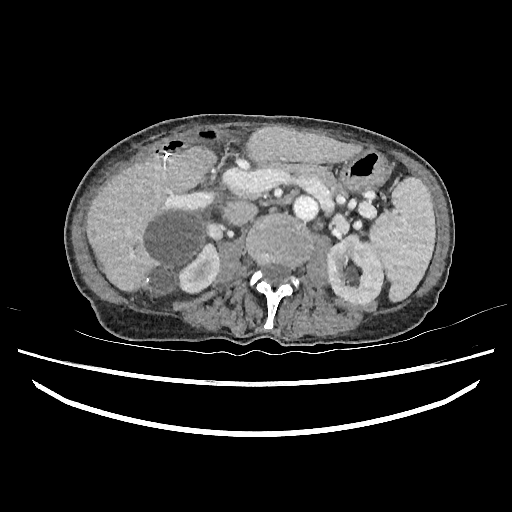

CT image, Abdomen

2 liver regions are located at l=87, t=147, r=215, b=291; l=247, t=127, r=357, b=164. 3 kidney regions are bounded by l=327, t=235, r=382, b=304; l=179, t=244, r=219, b=292; l=207, t=224, r=220, b=238. The liver lesion is at l=144, t=210, r=205, b=296.